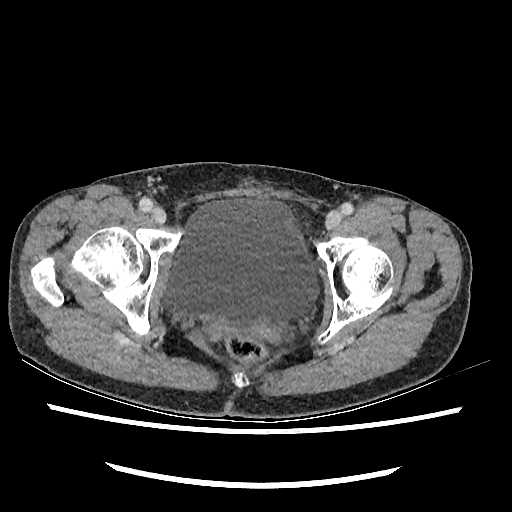 Computed tomography
The urinary bladder is bounded by 161 195 317 334.